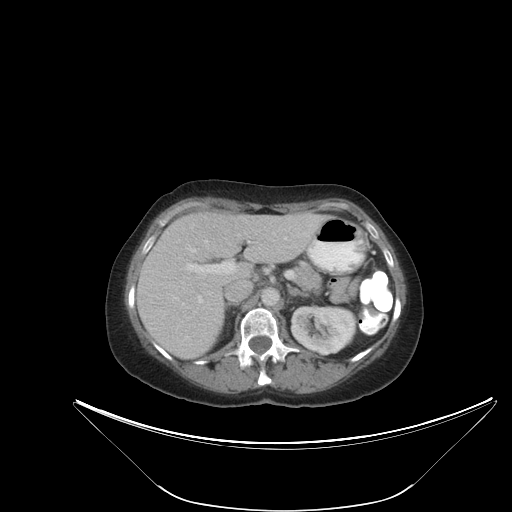 Liver. CT image.
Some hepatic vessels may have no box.
3 hepatic vessel regions are bounded by 229,261,234,268; 199,297,201,301; 189,262,225,271.